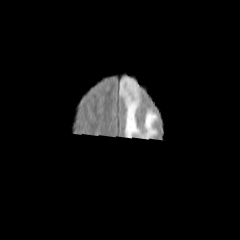
FLAIR MR.
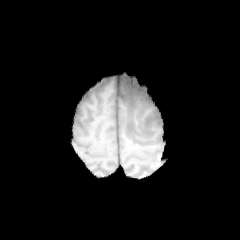
T1-weighted MRI.
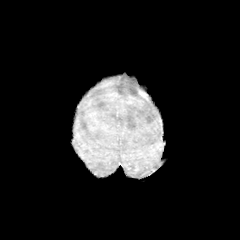
Same slice, post-contrast T1-weighted MRI.
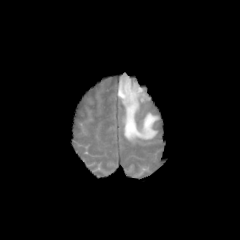
T2-weighted magnetic resonance of the same slice.
240x240.
edema: bbox=[118, 74, 158, 141]